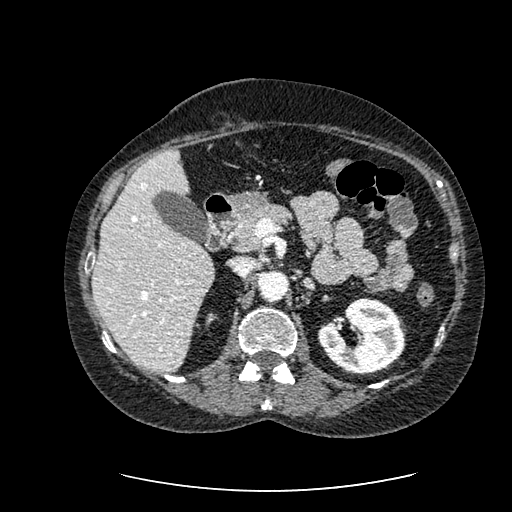
Liver; CT scan slice
Annotated regions:
* kidney: region(319, 299, 404, 373)
* liver: region(93, 150, 213, 371)